CT | Lower abdomen 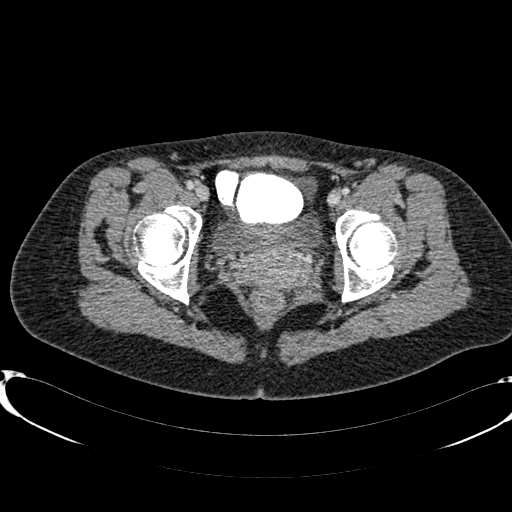
<segmentation>
  <urinary_bladder>{"x1": 215, "y1": 212, "x2": 316, "y2": 251}</urinary_bladder>
</segmentation>